Field of view 416 mm wide, 2.50 mm slice spacing, CT image
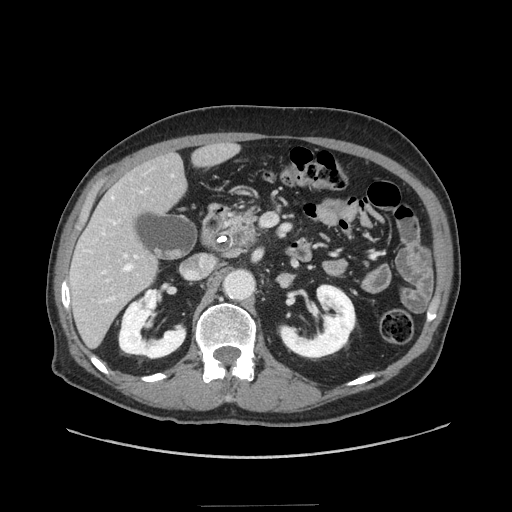
Pancreatic tumor at region(233, 227, 253, 245).
Pancreas at region(225, 212, 256, 246).